Image width 399 mm, Slice 23 of 98, Computed tomography
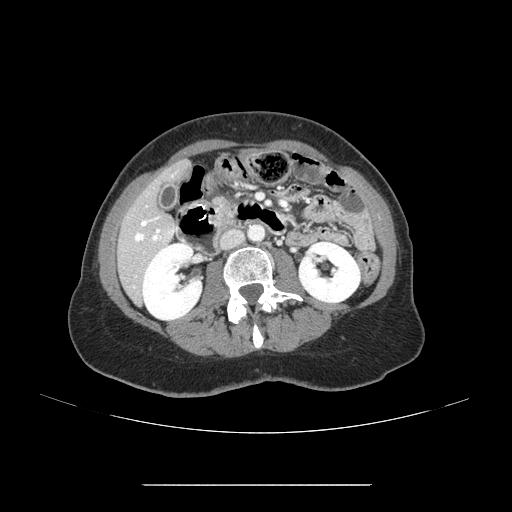
The pancreas appears at {"x1": 215, "y1": 197, "x2": 232, "y2": 225}.